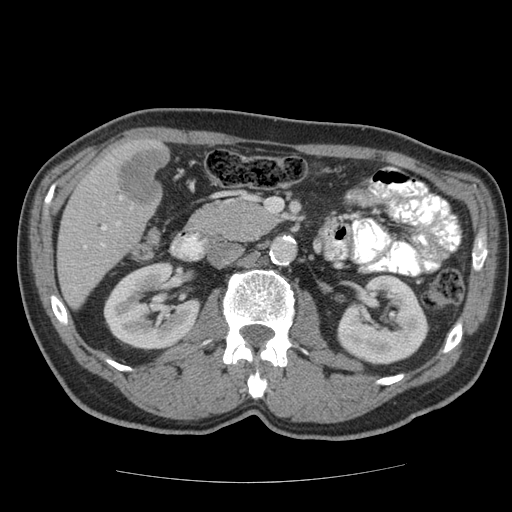
512x512 px | CT | Abdomen
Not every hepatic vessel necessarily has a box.
liver_tumor:
  - <bbox>119, 146, 166, 207</bbox>
hepatic_vessel:
  - <bbox>120, 196, 122, 199</bbox>
  - <bbox>84, 246, 85, 248</bbox>
  - <bbox>101, 226, 105, 229</bbox>